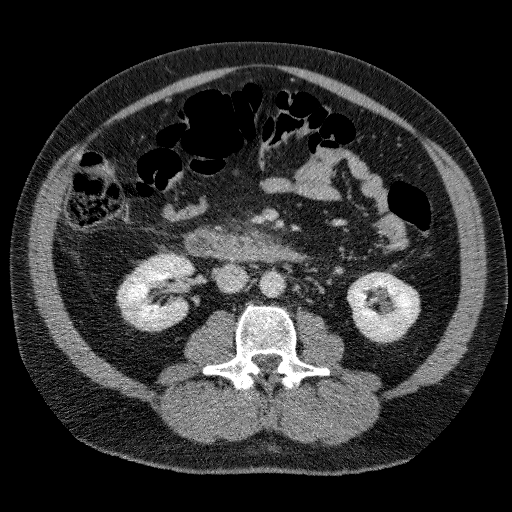 CT image. Abdomen.
2 kidney regions are located at [119, 255, 192, 329], [349, 273, 418, 340].